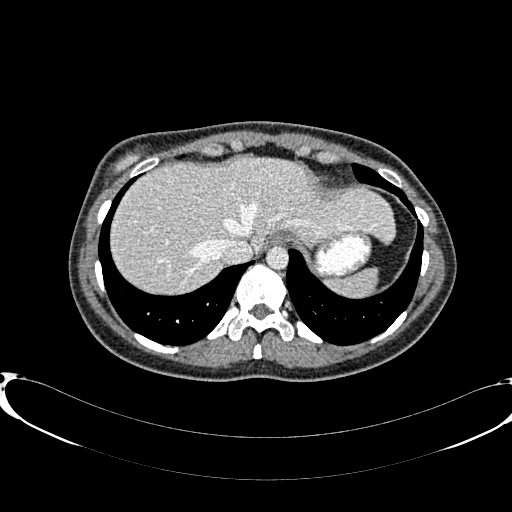 CT

<segmentation>
  <liver>111:157:394:292</liver>
</segmentation>